Brain. 240x240.
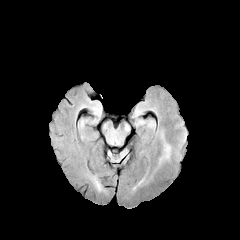
FLAIR magnetic resonance.
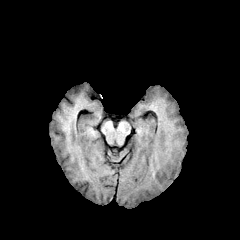
Same slice, T1-weighted MR image.
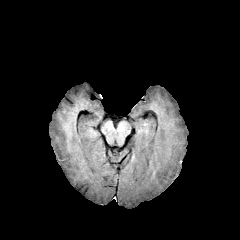
Post-contrast T1-weighted MRI.
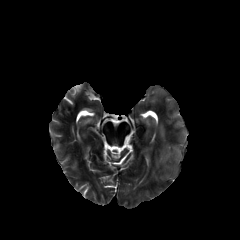
T2-weighted MR image of the same slice.
edema:
  - box(148, 120, 155, 128)
  - box(163, 144, 170, 158)